MR image; 36x49 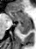
anterior hippocampus: box(7, 12, 30, 20) | posterior hippocampus: box(17, 21, 30, 34)